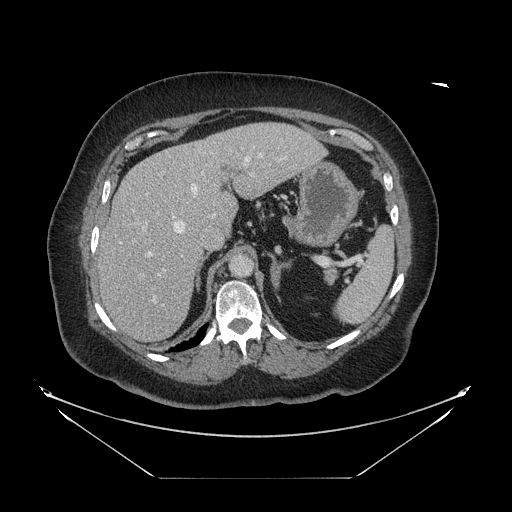

CT slice. Image size 512x512.

• pancreas: x1=325 y1=269 x2=337 y2=283